FLAIR MRI.
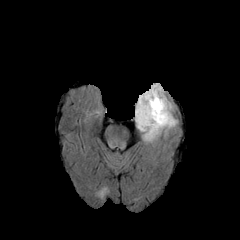
T1-weighted magnetic resonance.
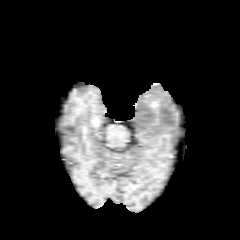
Post-contrast T1-weighted MR.
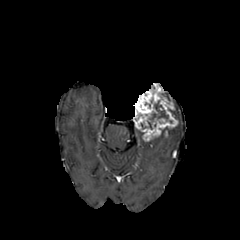
T2-weighted MR image.
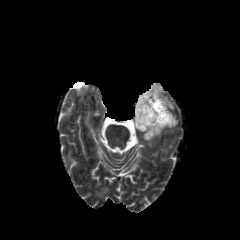
{"enhancing_tumor": ["box=[135, 84, 178, 140]"], "non-enhancing_tumor_core": ["box=[140, 98, 172, 128]"], "edema": ["box=[162, 126, 175, 136]", "box=[138, 129, 160, 143]"]}